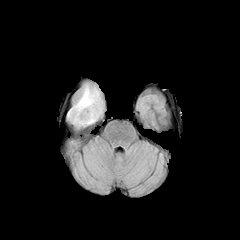
FLAIR MR image.
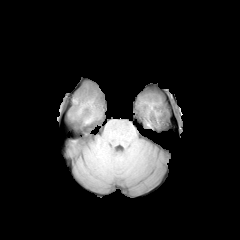
T1-weighted MR image.
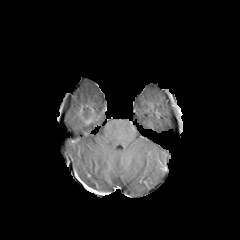
Post-contrast T1-weighted MR of the same slice.
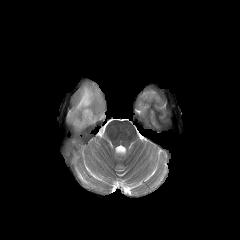
T2-weighted MR of the same slice.
Head
edema: (67,83,103,127) | non-enhancing tumor core: (80,105,95,121)